Computed tomography; Image size 512x512; Image width 374 mm

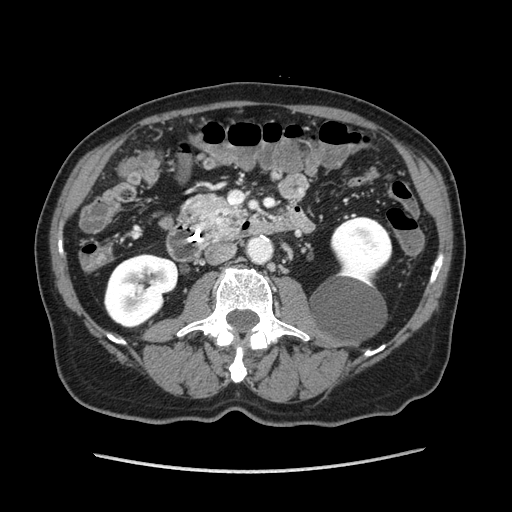 • pancreas: 181, 195, 247, 240
• pancreatic tumor: 214, 211, 241, 237